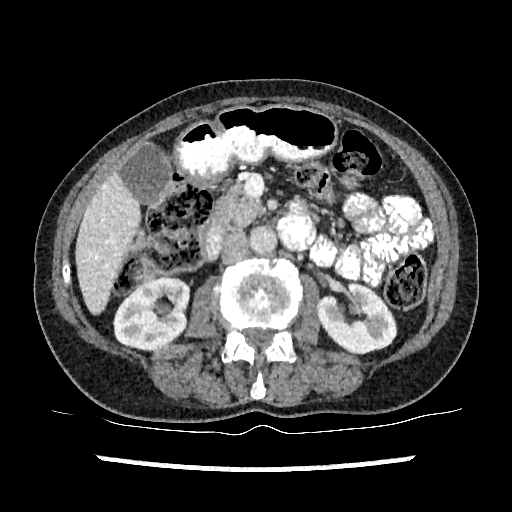 CT; Liver; 512x512
Liver = box(76, 174, 140, 314).
Kidney = box(319, 285, 395, 352); box(114, 279, 188, 348).